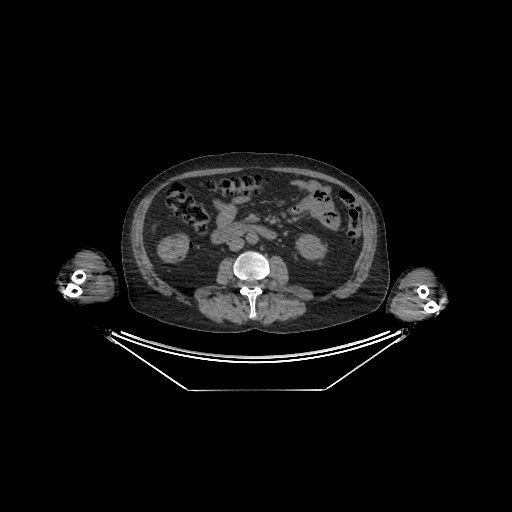
CT image; Abdomen
kidney: (295, 234, 327, 260)